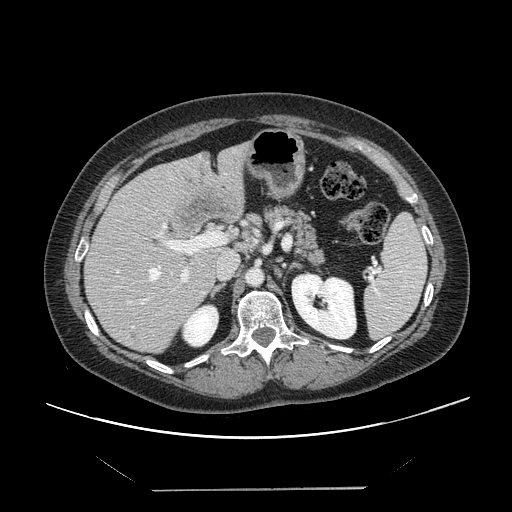
CT scan slice. Abdomen. 512x512.
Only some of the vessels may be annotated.
Liver tumor: left=169, top=180, right=241, bottom=238.
Hepatic vessel: left=139, top=294, right=155, bottom=304; left=147, top=265, right=161, bottom=282; left=127, top=301, right=132, bottom=303; left=116, top=270, right=118, bottom=273; left=154, top=223, right=225, bottom=254; left=172, top=268, right=189, bottom=291; left=217, top=251, right=237, bottom=279.